Image size 240x240
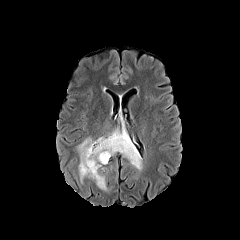
FLAIR MRI.
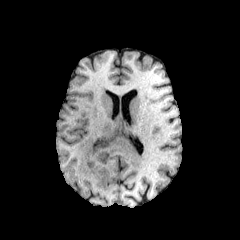
T1-weighted MRI.
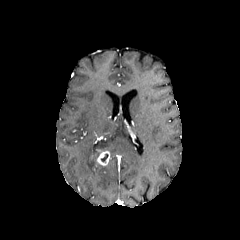
Post-contrast T1-weighted MR.
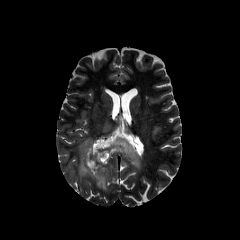
T2-weighted MRI.
edema:
  - (77,137,107,190)
  - (95,123,142,170)
enhancing_tumor:
  - (97,152,110,165)